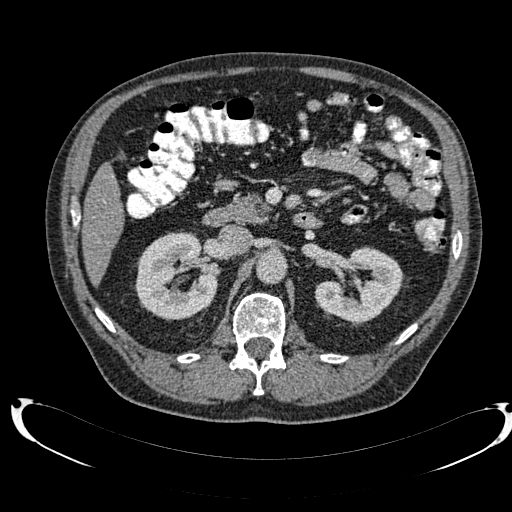
Computed tomography.

Kidney at box(135, 232, 220, 319); box(315, 247, 402, 324).
Liver at box(82, 163, 123, 286).